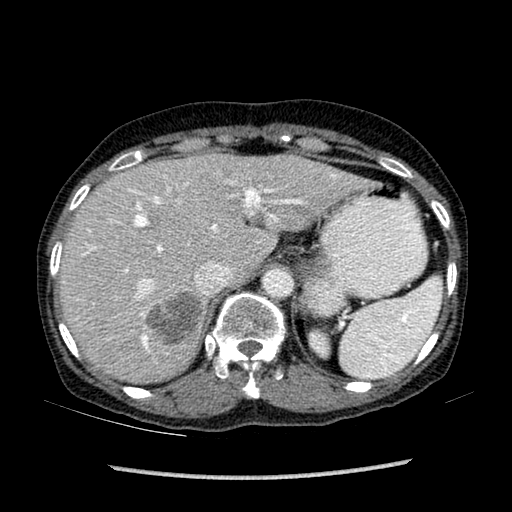
Image size 512x512. CT. The liver appears at (59, 154, 373, 383). The hepatic lesion is bounded by (146, 292, 201, 343). The kidney appears at (311, 334, 325, 352).